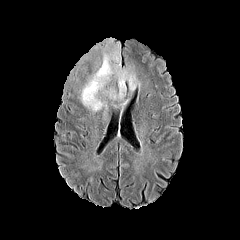
FLAIR MR image.
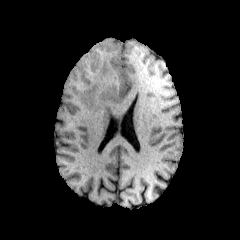
Same slice, T1-weighted MRI.
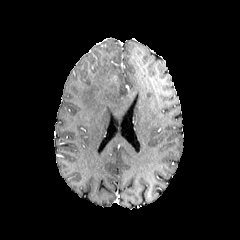
Post-contrast T1-weighted magnetic resonance.
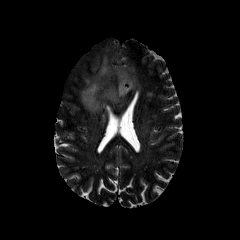
T2-weighted MR of the same slice.
Image size 240x240
The edema is bounded by rect(80, 49, 139, 111).